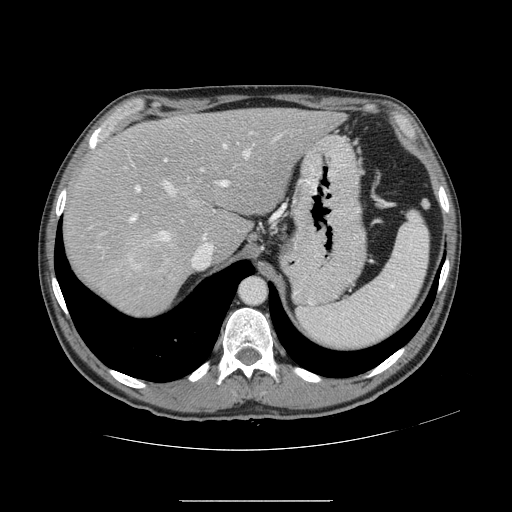

CT slice, 512x512 px
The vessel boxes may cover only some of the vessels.
14 hepatic vessel regions are bounded by l=276, t=135, r=280, b=138; l=135, t=186, r=139, b=191; l=170, t=244, r=172, b=246; l=201, t=169, r=202, b=170; l=218, t=181, r=227, b=186; l=98, t=246, r=99, b=247; l=203, t=234, r=206, b=239; l=162, t=181, r=175, b=194; l=201, t=243, r=211, b=247; l=223, t=144, r=226, b=147; l=244, t=149, r=249, b=156; l=148, t=231, r=169, b=242; l=250, t=132, r=251, b=133; l=130, t=215, r=136, b=221. The liver tumor is located at l=135, t=249, r=162, b=268.